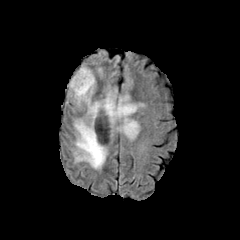
FLAIR MR.
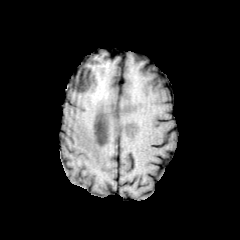
T1-weighted MR.
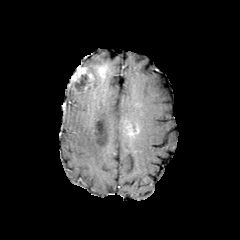
Post-contrast T1-weighted MR.
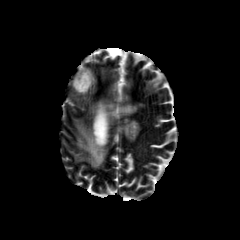
T2-weighted MRI of the same slice.
Brain, Image size 240x240
The enhancing tumor appears at <bbox>71, 66, 94, 84</bbox>. 2 non-enhancing tumor core regions are located at <bbox>123, 124, 138, 137</bbox>, <bbox>68, 74, 93, 91</bbox>. 2 edema regions are bounded by <bbox>77, 80, 85, 90</bbox>, <bbox>73, 79, 138, 169</bbox>.